CT scan slice
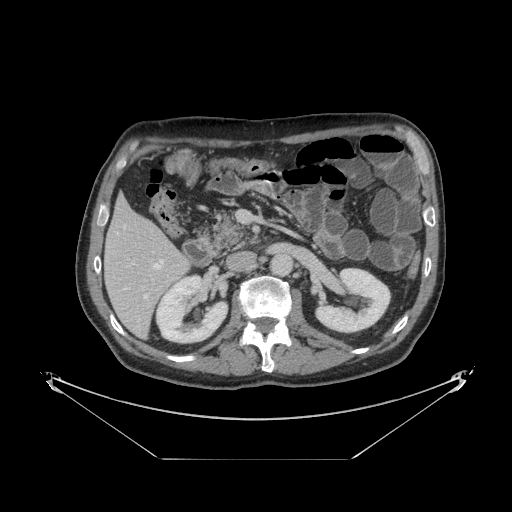
Pancreas — x1=206, y1=209, x2=247, y2=255.